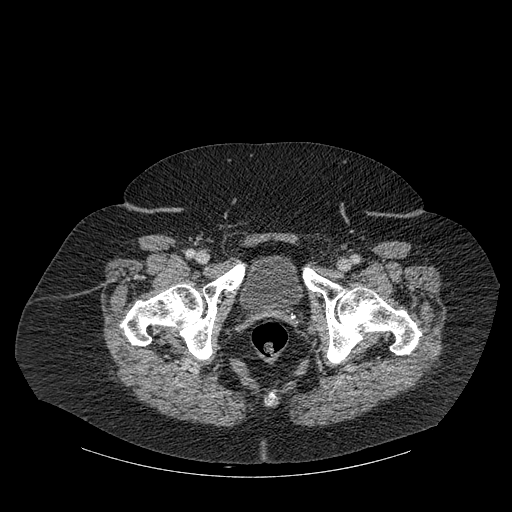
512x512. CT slice. Lower abdomen.

Urinary bladder at region(238, 255, 303, 321).
Bone at region(120, 264, 244, 359); region(303, 268, 421, 363).